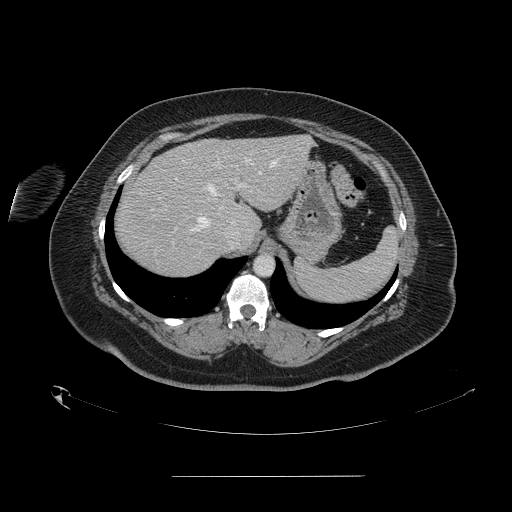
Computed tomography, Abdomen, 512x512
<segmentation>
  <spleen>x1=295 y1=228 x2=399 y2=303</spleen>
</segmentation>